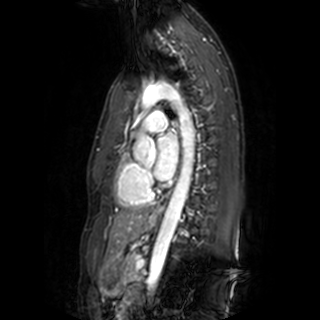
Heart; Magnetic resonance

left atrium: (left=154, top=133, right=178, bottom=180)